512x512, CT image, Abdomen, Slice index 7 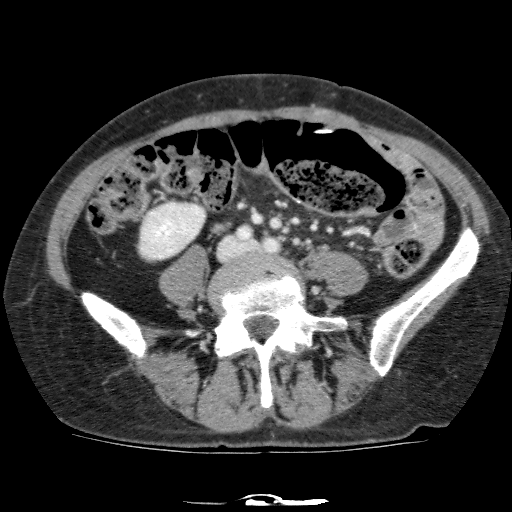
The kidney is at x1=141 y1=203 x2=204 y2=258.